CT.
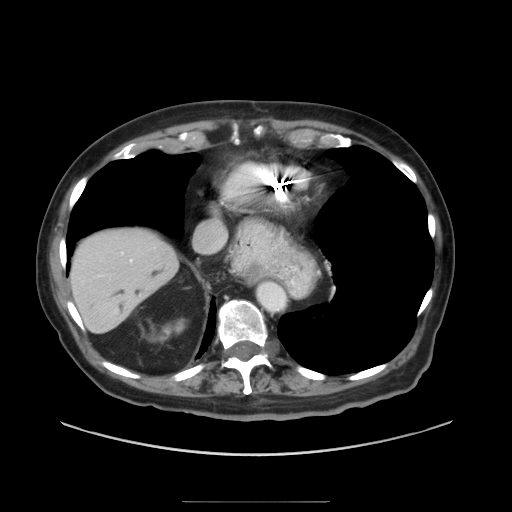 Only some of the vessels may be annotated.
Hepatic vessel: bounding box (131, 260, 132, 261).